FLAIR MR image.
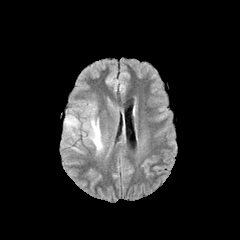
T1-weighted magnetic resonance.
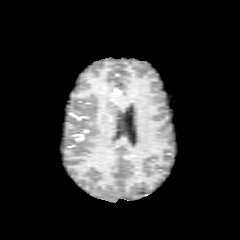
Post-contrast T1-weighted MR image.
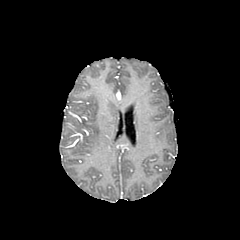
T2-weighted magnetic resonance.
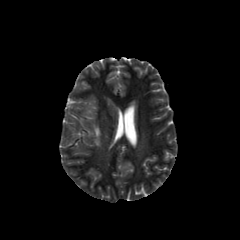
Brain | 240x240
Edema = 92:121:101:148.